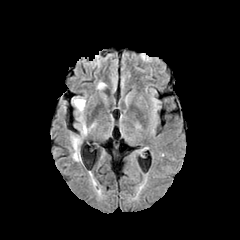
FLAIR MR image.
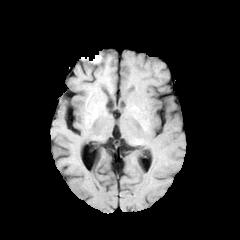
T1-weighted MR.
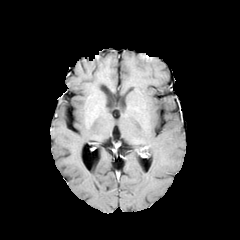
Post-contrast T1-weighted magnetic resonance.
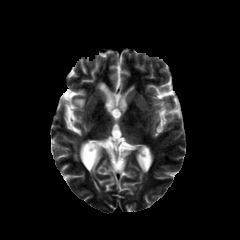
T2-weighted MR.
3 edema regions are bounded by (71,96,89,135), (97,82,106,89), (71,135,80,161).